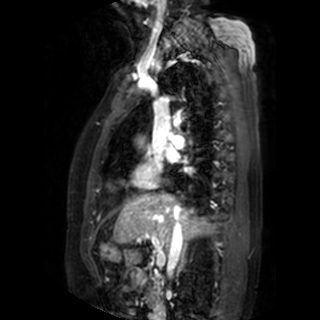 MRI slice, Cardiac
Left atrium = {"x1": 168, "y1": 151, "x2": 175, "y2": 161}.